Computed tomography; Liver

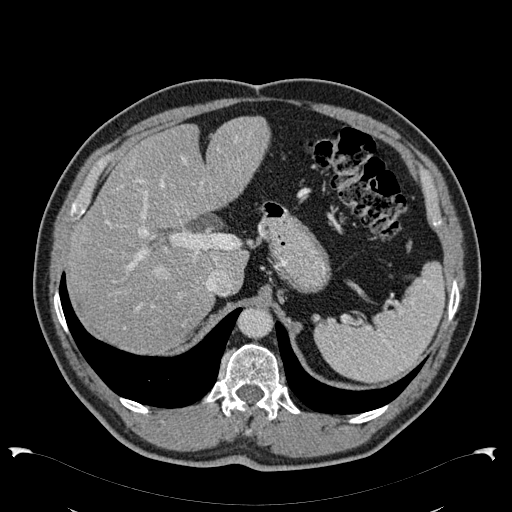
- liver: bbox(69, 117, 269, 351)